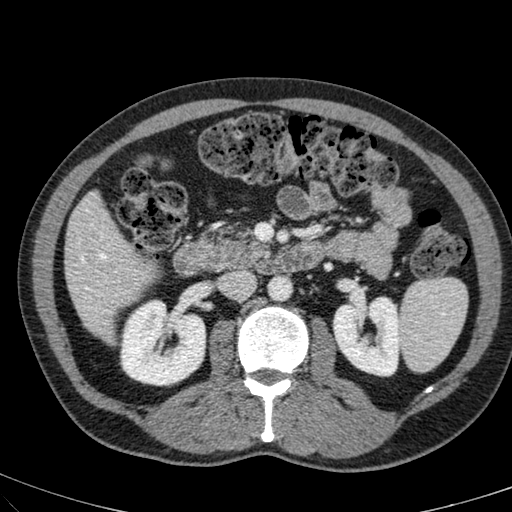

Liver, Image size 512x512, CT image

Liver: bounding box 65 194 148 336.
Kidney: bounding box 122 301 204 384, 334 298 399 374.